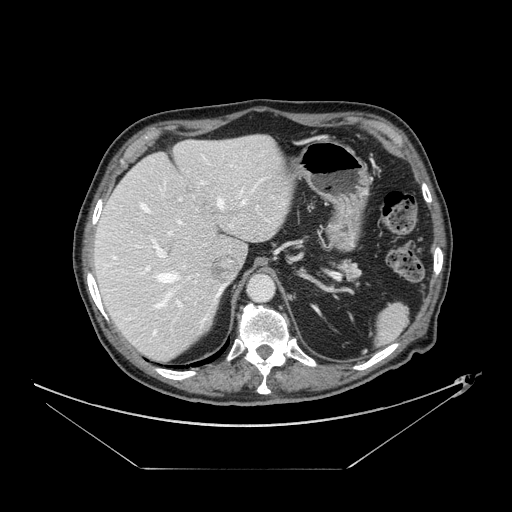

512x512; CT scan slice
pancreas: (339,263,359,281)